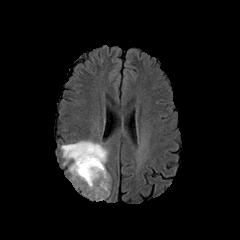
FLAIR MR image.
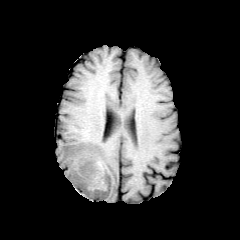
T1-weighted MRI.
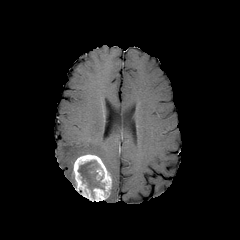
Post-contrast T1-weighted MRI of the same slice.
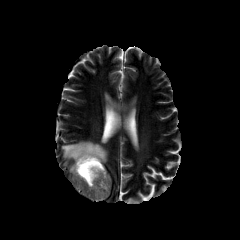
T2-weighted MR image.
Head
Non-enhancing tumor core: bounding box bbox=[78, 160, 100, 187].
Edema: bounding box bbox=[61, 140, 108, 177].
Enhancing tumor: bounding box bbox=[71, 154, 111, 201].